CT
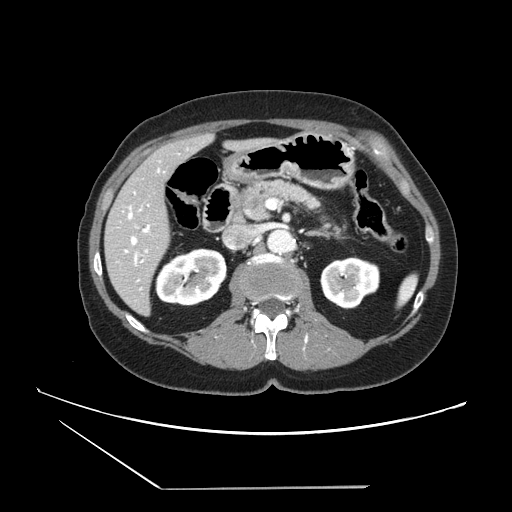
pancreatic_tumor:
  - <bbox>238, 194, 260, 208</bbox>
pancreas:
  - <bbox>322, 219, 343, 237</bbox>
  - <bbox>242, 181, 320, 219</bbox>